Thorax, Slice index 170, CT slice 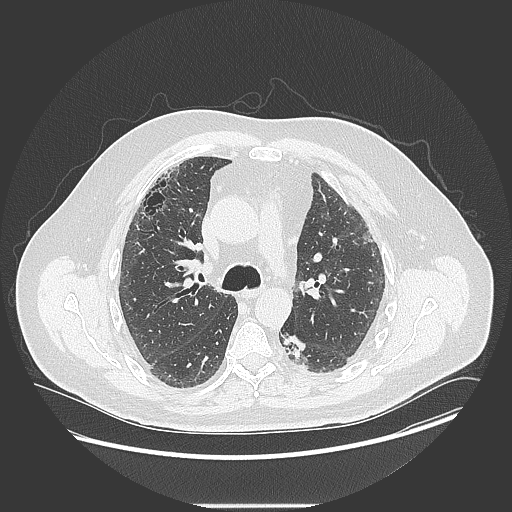

lung tumor: 279, 330, 308, 369